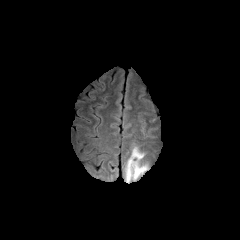
FLAIR MR image.
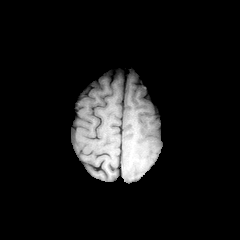
T1-weighted magnetic resonance of the same slice.
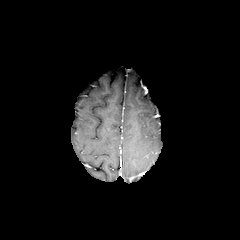
Post-contrast T1-weighted magnetic resonance.
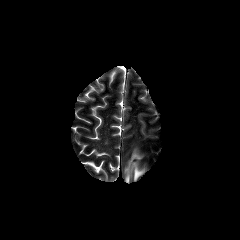
T2-weighted magnetic resonance.
Head.
edema: <bbox>123, 148, 147, 182</bbox>